512x512 px; CT
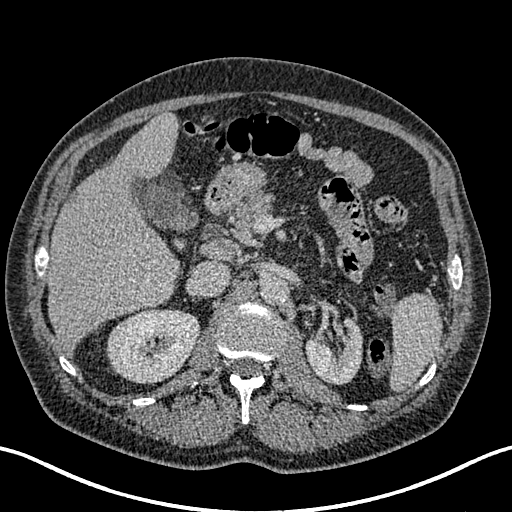 {"kidney": ["<box>306,320,361,383</box>", "<box>108,310,198,382</box>"], "liver": ["<box>48,114,178,350</box>"], "focal_liver_lesion": ["<box>59,293,68,302</box>"]}